Abdomen, Computed tomography

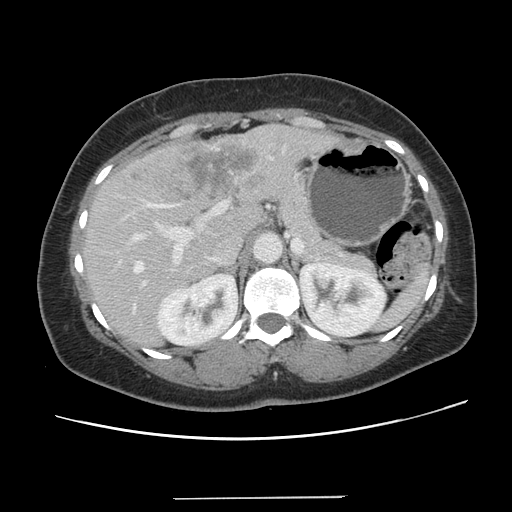 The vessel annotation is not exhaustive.
8 hepatic vessel regions appear at bbox(142, 281, 145, 284); bbox(211, 201, 227, 214); bbox(133, 306, 135, 310); bbox(134, 261, 143, 272); bbox(119, 261, 120, 263); bbox(156, 224, 191, 263); bbox(132, 234, 143, 240); bbox(143, 202, 173, 207). The liver tumor lies within bbox(133, 141, 263, 202).